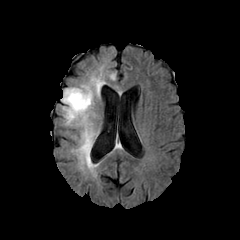
FLAIR MRI.
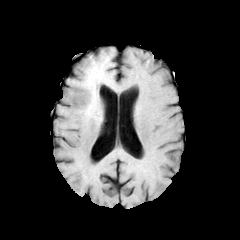
T1-weighted magnetic resonance.
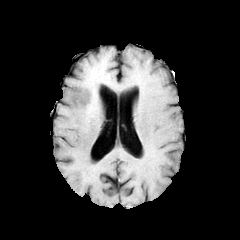
Post-contrast T1-weighted magnetic resonance of the same slice.
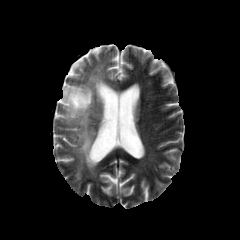
Same slice, T2-weighted MRI.
240x240 | Brain
Non-enhancing tumor core: bounding box box(83, 77, 103, 116).
Edema: bounding box box(61, 80, 99, 177); box(93, 83, 102, 105); box(108, 71, 115, 80); box(90, 66, 105, 85).